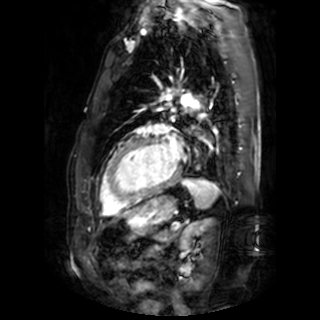 MR image
<segmentation>
  <left_atrium>166:137:182:160</left_atrium>
</segmentation>